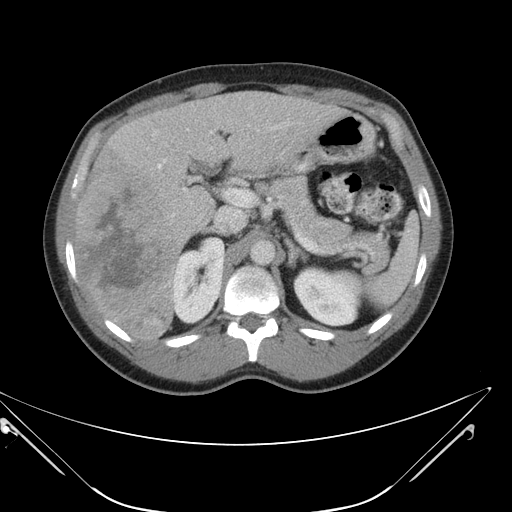

512x512 px; Computed tomography
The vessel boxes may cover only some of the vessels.
liver_tumor:
  - bbox(76, 148, 180, 339)
hepatic_vessel:
  - bbox(273, 125, 278, 128)
  - bbox(183, 188, 186, 191)
  - bbox(158, 164, 161, 167)
  - bbox(216, 207, 243, 230)
  - bbox(163, 159, 165, 162)
  - bbox(186, 128, 188, 130)
  - bbox(172, 214, 173, 216)
  - bbox(152, 131, 155, 139)